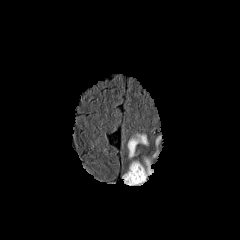
FLAIR MRI.
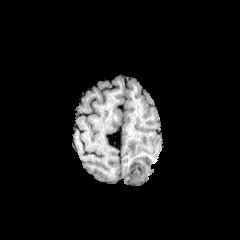
T1-weighted MR image.
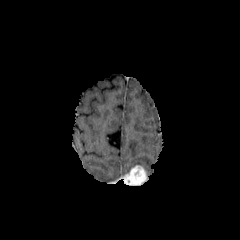
Post-contrast T1-weighted MR.
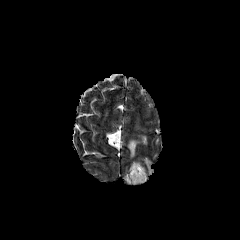
T2-weighted MR image.
enhancing_tumor:
  - rect(122, 165, 146, 185)
edema:
  - rect(128, 134, 148, 158)
  - rect(146, 160, 153, 173)